Head. Slice 46 of 155. Field of view 240 mm wide, 1.00 mm slice spacing.
FLAIR MRI.
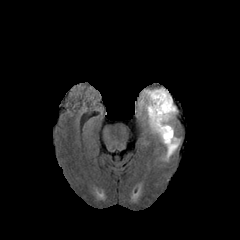
T1-weighted MR.
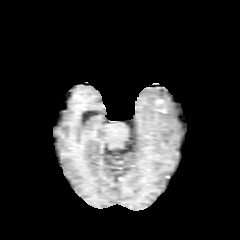
Post-contrast T1-weighted MRI.
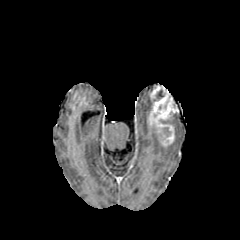
T2-weighted MR image.
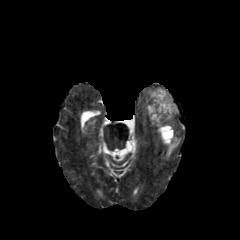
<segmentation>
  <edema>(x1=139, y1=89, x2=151, y2=114), (x1=164, y1=138, x2=180, y2=160)</edema>
  <enhancing_tumor>(x1=148, y1=87, x2=178, y2=146)</enhancing_tumor>
</segmentation>